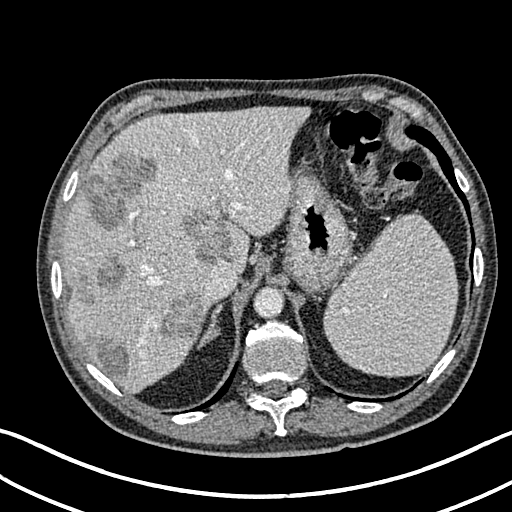 Liver. CT scan slice.

7 liver lesion regions are bounded by (x1=86, y1=336, x2=129, y2=375), (x1=78, y1=275, x2=93, y2=303), (x1=82, y1=152, x2=155, y2=228), (x1=127, y1=221, x2=146, y2=244), (x1=95, y1=253, x2=126, y2=287), (x1=182, y1=209, x2=231, y2=264), (x1=157, y1=291, x2=202, y2=341). The liver lies within (x1=64, y1=108, x2=307, y2=389).